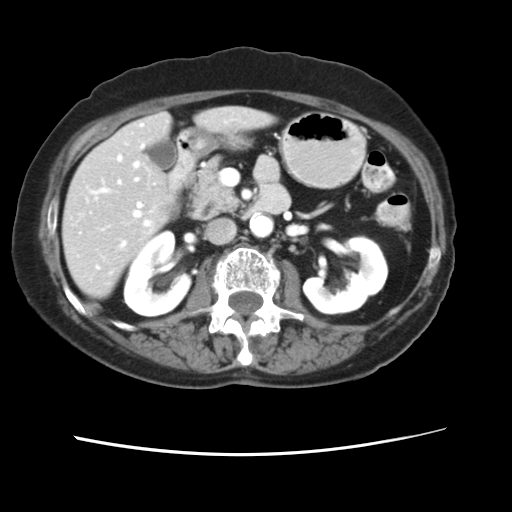
512x512 px | CT image

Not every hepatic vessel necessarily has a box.
[15/16] hepatic vessel: 90:182:109:199, 118:181:120:184, 120:242:125:248, 140:124:142:126, 118:156:121:161, 145:232:147:233, 87:200:89:202, 143:221:153:230, 141:143:143:147, 134:178:137:180, 150:209:153:212, 225:120:232:123, 133:202:142:216, 96:266:99:268, 133:162:139:166